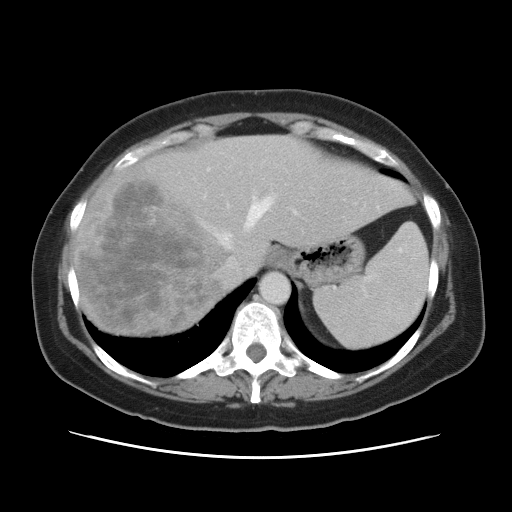 Abdomen. CT slice. 512x512. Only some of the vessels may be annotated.
6 hepatic vessel regions appear at 219, 232, 256, 254; 246, 197, 272, 226; 293, 210, 296, 213; 207, 168, 209, 169; 377, 206, 378, 207; 225, 255, 252, 286. The liver tumor is at 77, 177, 225, 333.